FLAIR magnetic resonance.
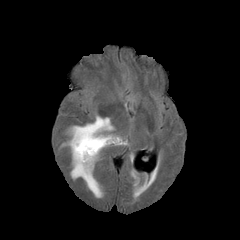
T1-weighted MR.
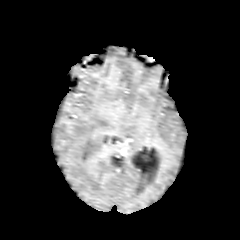
Post-contrast T1-weighted MRI.
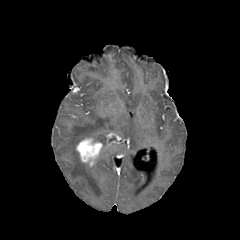
T2-weighted MRI.
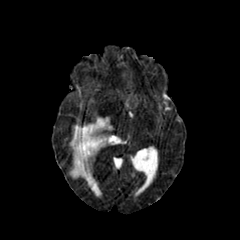
Head | Image size 240x240
Edema — rect(68, 116, 113, 149); rect(71, 150, 101, 197).
Enhancing tumor — rect(72, 134, 105, 171).